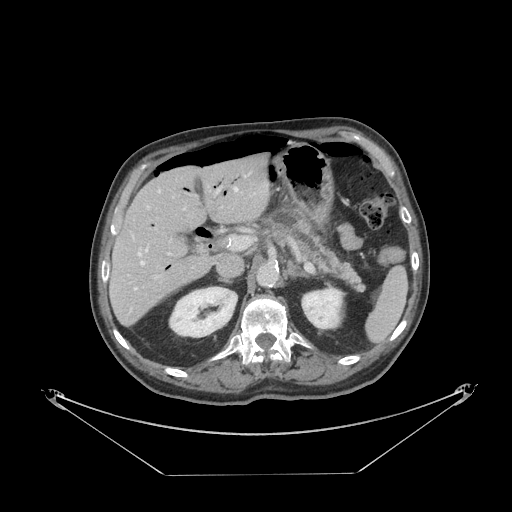 CT

The pancreas is at {"x1": 268, "y1": 210, "x2": 364, "y2": 291}.